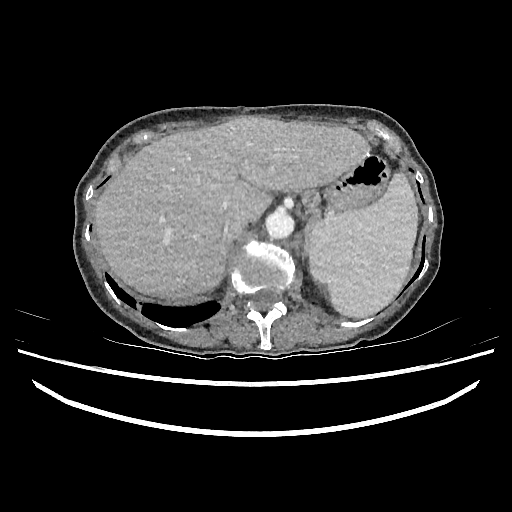 Liver, CT image
liver:
  - [x1=96, y1=117, x2=367, y2=297]